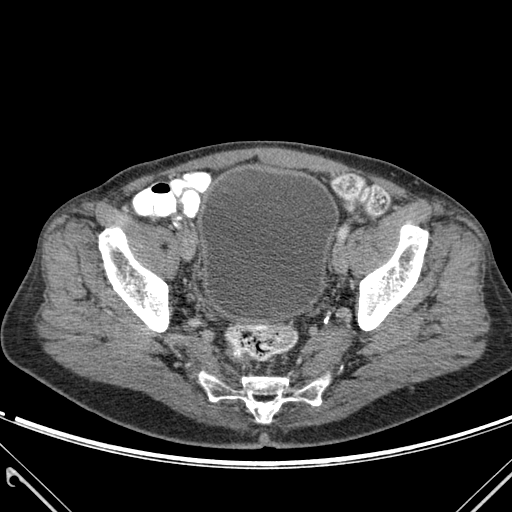 Lower abdomen | Image size 512x512 | CT scan slice

The urinary bladder lies within x1=201, y1=170, x2=336, y2=319. 3 bone regions are located at x1=99, y1=228, x2=168, y2=332; x1=199, y1=372, x2=328, y2=422; x1=358, y1=224, x2=427, y2=330.